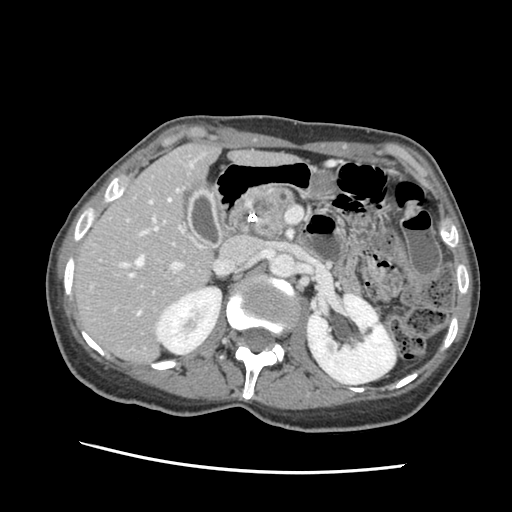 Image size 512x512, CT image
Pancreatic tumor — box=[255, 196, 273, 214].
Pancreas — box=[249, 189, 295, 238].